Slice index 13 | CT | Field of view 439 mm wide, 5.00 mm slice spacing | Abdomen 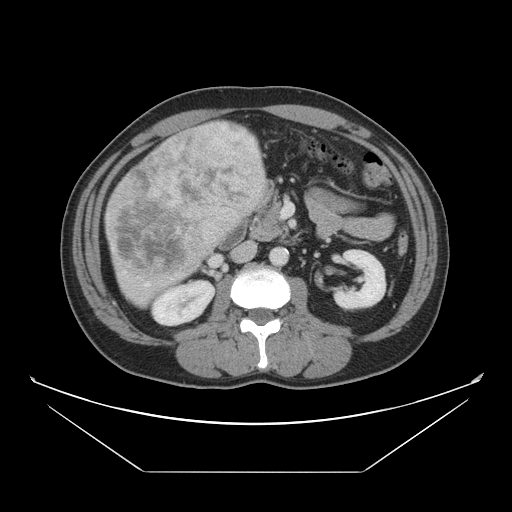 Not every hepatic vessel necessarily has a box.
Hepatic vessel — [x1=120, y1=271, x2=126, y2=275], [x1=144, y1=282, x2=149, y2=286].
Liver tumor — [x1=106, y1=123, x2=265, y2=277].